Slice 16 of 43. CT scan slice. Field of view 388 mm wide, 5.00 mm slice spacing.
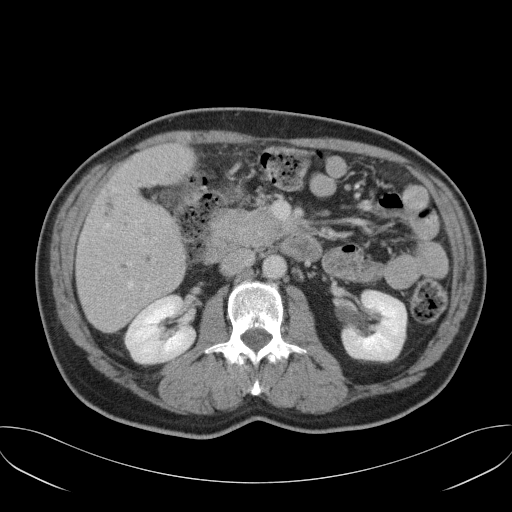

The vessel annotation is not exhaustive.
Annotated regions:
- hepatic vessel: x1=152, y1=260, x2=154, y2=262